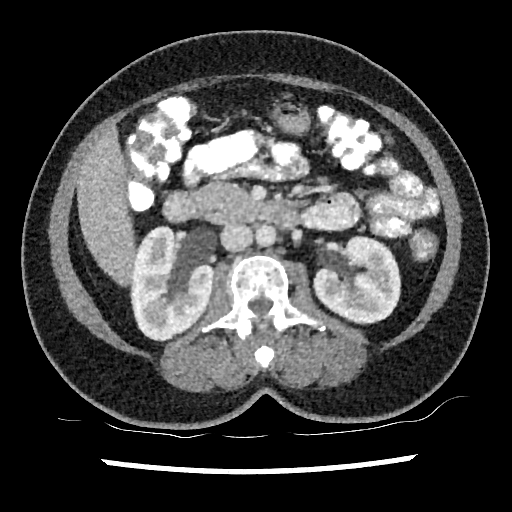

512x512 px. CT slice. liver: bbox(79, 131, 135, 282) | kidney: bbox(132, 227, 212, 339); bbox(314, 237, 399, 322)